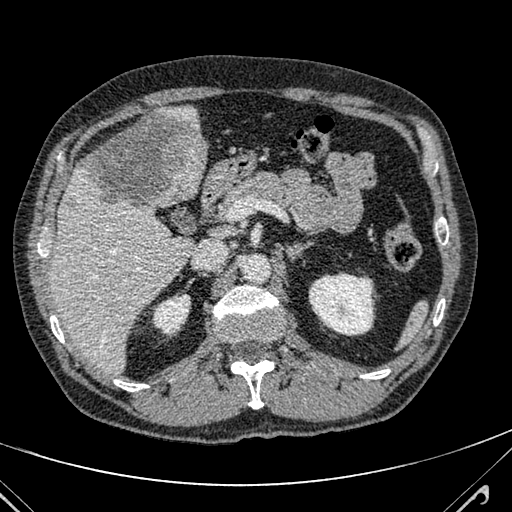
512x512 px. CT.
hepatic lesion: bbox(78, 109, 206, 208); bbox(63, 195, 71, 203) | liver: bbox(52, 165, 203, 371); bbox(167, 106, 201, 134)